Head. Slice 46 of 155. Field of view 240 mm wide, 1.00 mm slice spacing.
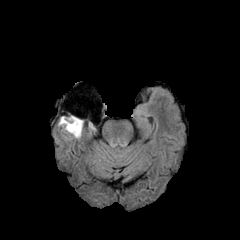
FLAIR MR image.
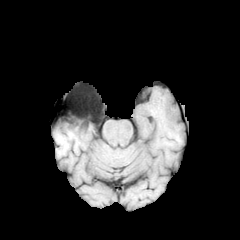
T1-weighted MR image.
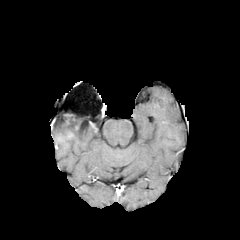
Same slice, post-contrast T1-weighted MR.
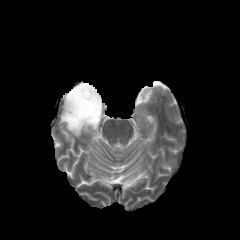
T2-weighted MR image of the same slice.
non-enhancing_tumor_core:
  - (60, 113, 83, 129)
edema:
  - (58, 121, 83, 139)